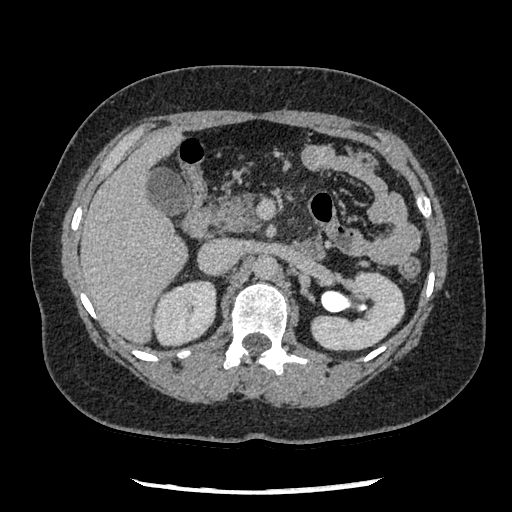 CT scan slice, 512x512
The pancreas lies within rect(214, 192, 260, 232).